Field of view 370 mm wide, 0.70 mm slice spacing; CT image
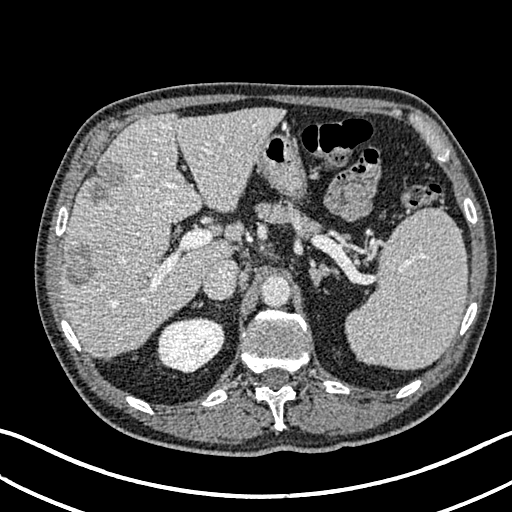 {
  "kidney": [
    "box=[158, 319, 223, 371]"
  ],
  "liver": [
    "box=[211, 225, 221, 235]",
    "box=[62, 108, 284, 358]"
  ],
  "hepatic_lesion": [
    "box=[85, 158, 125, 202]",
    "box=[67, 244, 95, 285]"
  ]
}